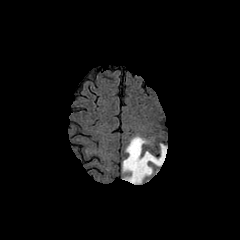
FLAIR MR image.
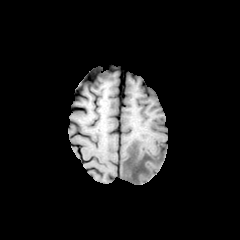
T1-weighted MR image.
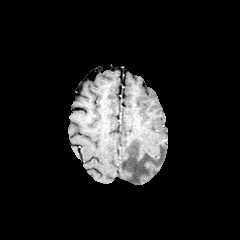
Post-contrast T1-weighted MRI.
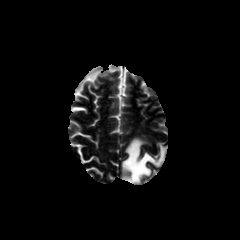
Same slice, T2-weighted MR.
The edema is bounded by 122 136 167 184.